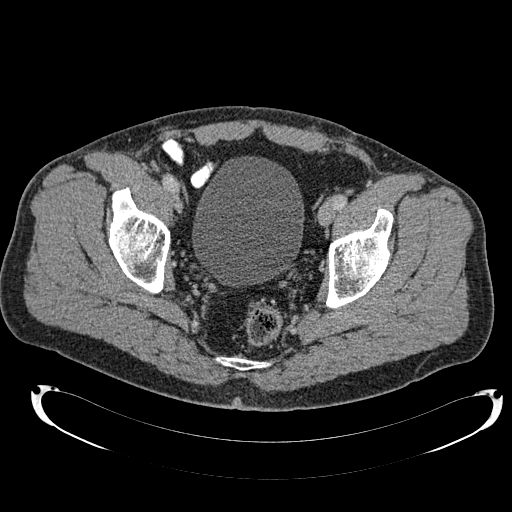 CT scan slice | 512x512 px | Lower abdomen
* urinary bladder: [192, 156, 304, 284]